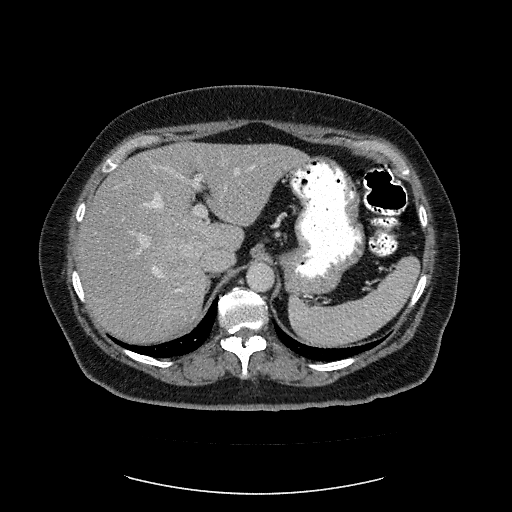
CT.

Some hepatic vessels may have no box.
Findings:
• hepatic vessel: [163,167,186,179], [130,231,135,233], [235,169,239,174], [207,218,209,223], [249,166,253,169], [146,193,163,207], [187,175,202,187], [225,186,226,187], [153,166,158,167], [135,234,149,255], [194,204,206,217], [152,267,161,276], [296,170,301,173], [177,288,181,290], [128,180,130,181]